CT scan slice, Slice 314/519
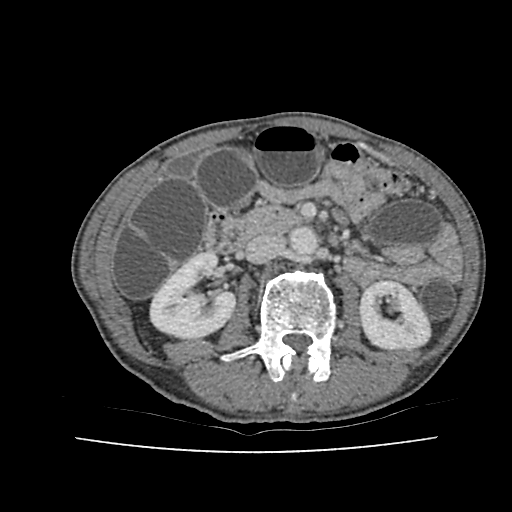

kidney:
  - x1=360, y1=281, x2=429, y2=348
  - x1=151, y1=253, x2=234, y2=337